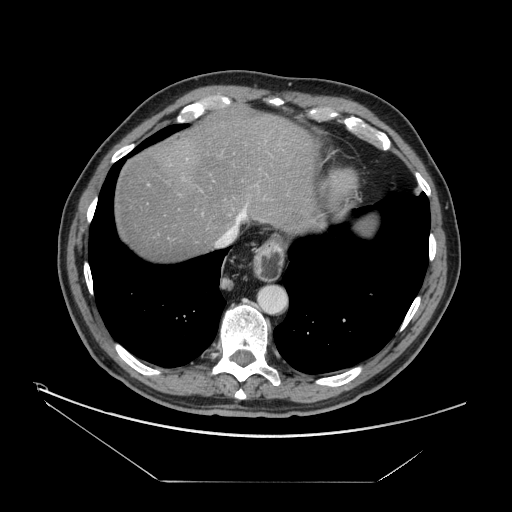 CT slice. Abdomen. Image size 512x512.

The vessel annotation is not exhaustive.
The hepatic vessel is at (236, 210, 246, 222).